FLAIR MR image.
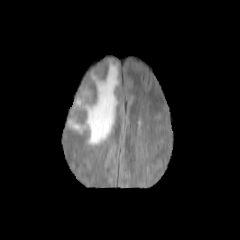
T1-weighted MR.
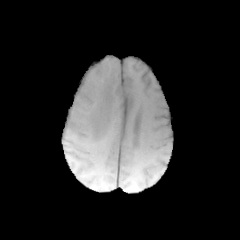
Post-contrast T1-weighted MR image.
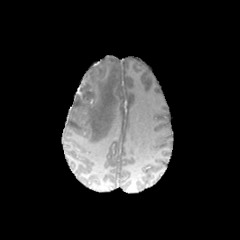
T2-weighted MR.
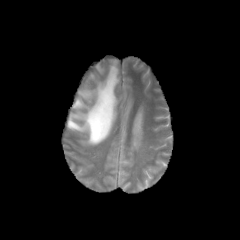
Non-enhancing tumor core at (left=76, top=81, right=96, bottom=106).
Edema at (left=68, top=59, right=119, bottom=145).